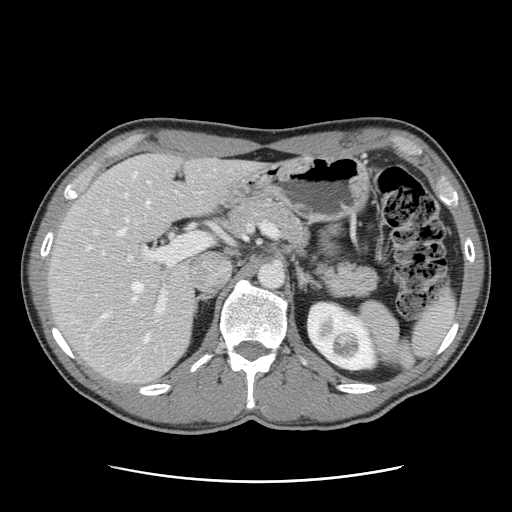
512x512 px | CT | Abdomen
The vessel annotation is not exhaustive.
[15/19] hepatic vessel: x1=143 y1=247 x2=144 y2=252, x1=94 y1=230 x2=96 y2=233, x1=132 y1=282 x2=142 y2=292, x1=87 y1=246 x2=90 y2=248, x1=132 y1=297 x2=136 y2=300, x1=125 y1=218 x2=127 y2=220, x1=146 y1=201 x2=149 y2=207, x1=156 y1=290 x2=165 y2=313, x1=102 y1=313 x2=108 y2=317, x1=128 y1=256 x2=131 y2=259, x1=134 y1=172 x2=136 y2=176, x1=117 y1=228 x2=125 y2=235, x1=144 y1=334 x2=149 y2=341, x1=134 y1=359 x2=136 y2=361, x1=104 y1=210 x2=106 y2=212